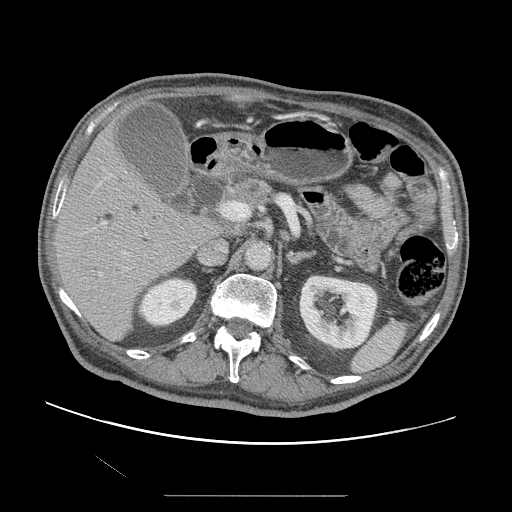

CT slice.
Pancreas = 228 177 278 204.